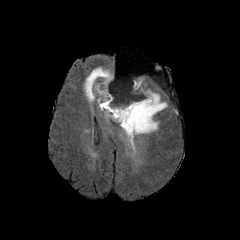
FLAIR MR image.
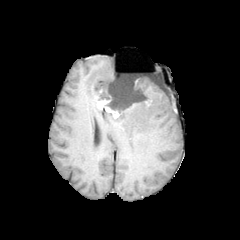
T1-weighted magnetic resonance.
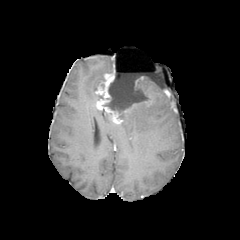
Post-contrast T1-weighted MRI.
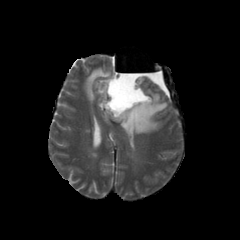
Same slice, T2-weighted MR image.
<segmentation>
  <edema>x1=120, y1=78, x2=167, y2=148; x1=84, y1=67, x2=110, y2=103</edema>
  <non-enhancing_tumor_core>x1=104, y1=83, x2=149, y2=119</non-enhancing_tumor_core>
  <enhancing_tumor>x1=96, y1=71, x2=122, y2=122</enhancing_tumor>
</segmentation>